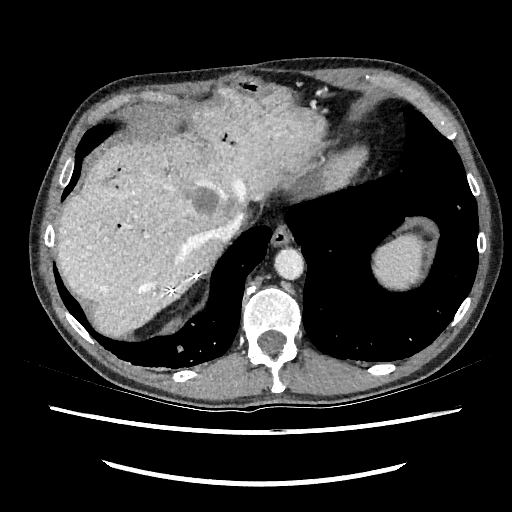 Computed tomography

liver: left=57, top=89, right=327, bottom=334 | focal liver lesion: left=166, top=166, right=173, bottom=175; left=184, top=185, right=219, bottom=216